Slice 377 of 871; Computed tomography; 512x512 px 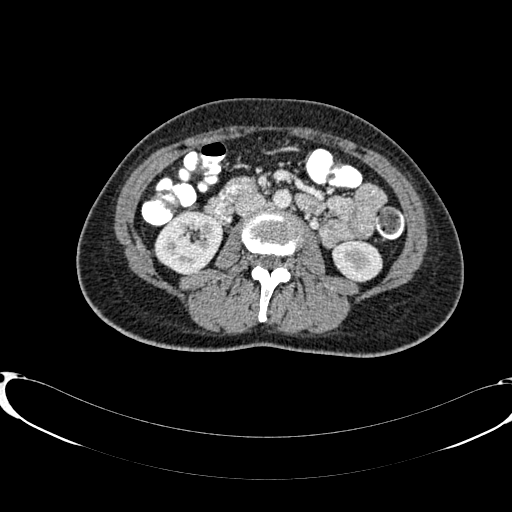
Kidney at 156:213:221:272, 333:242:380:279.